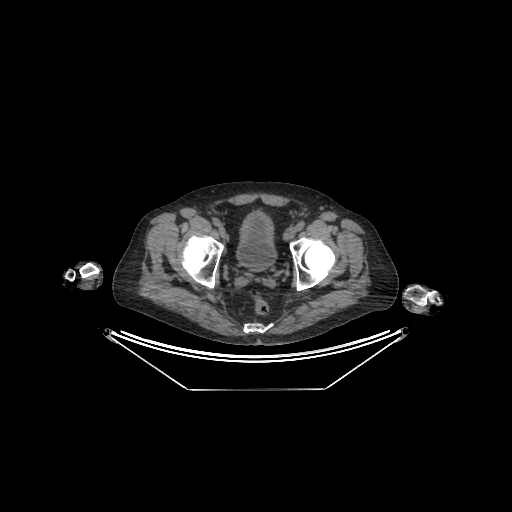
Computed tomography
The urinary bladder lies within [236, 210, 277, 271].